240x240. Slice 81/155. Head.
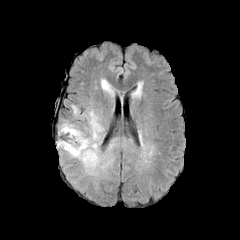
FLAIR magnetic resonance.
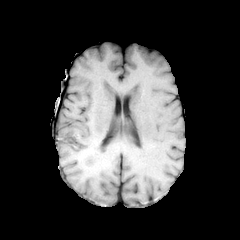
T1-weighted MR.
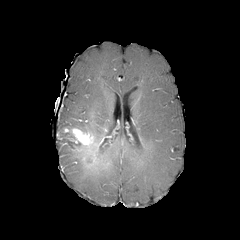
Post-contrast T1-weighted MR.
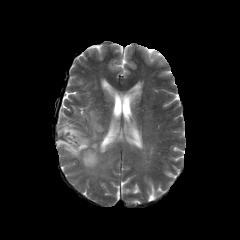
Same slice, T2-weighted magnetic resonance.
Edema = <box>60,132,67,142</box>, <box>66,103,105,140</box>, <box>131,88,140,98</box>, <box>57,140,114,175</box>, <box>100,78,117,99</box>.
Enhancing tumor = <box>63,127,91,147</box>.
Non-enhancing tumor core = <box>59,127,101,167</box>, <box>58,122,75,141</box>.